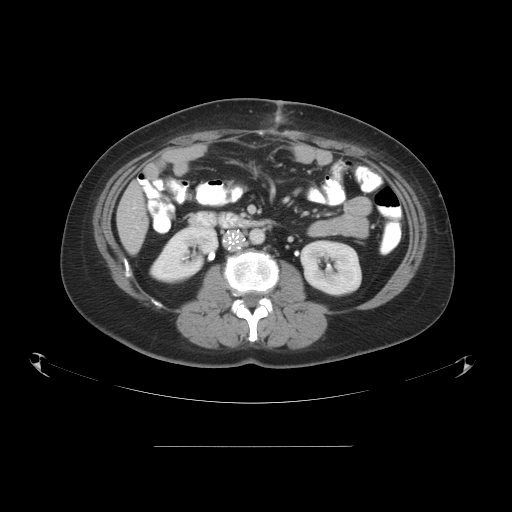

CT slice
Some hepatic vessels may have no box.
hepatic vessel: bbox(130, 236, 132, 237); bbox(133, 201, 136, 208); bbox(131, 226, 138, 232)